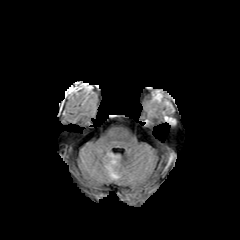
FLAIR magnetic resonance.
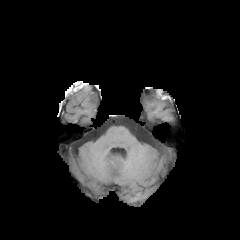
T1-weighted MR image of the same slice.
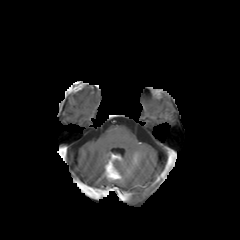
Post-contrast T1-weighted MRI.
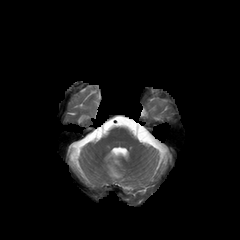
T2-weighted MRI.
The non-enhancing tumor core lies within box=[106, 155, 119, 178]. The edema lies within box=[112, 154, 119, 172].